Head; Slice index 122; Field of view 240x240 mm
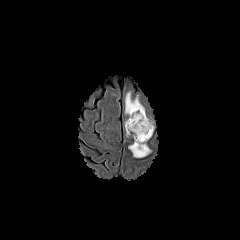
FLAIR MR image.
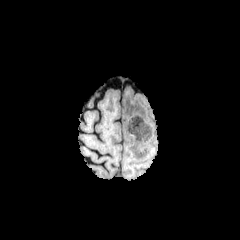
T1-weighted MR image.
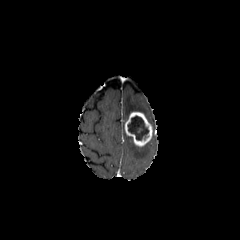
Post-contrast T1-weighted MR image of the same slice.
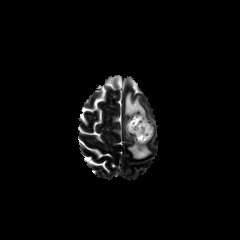
T2-weighted MR image.
edema: 128 144 149 158, 124 93 144 115 | non-enhancing tumor core: 128 116 148 140 | enhancing tumor: 124 111 153 146